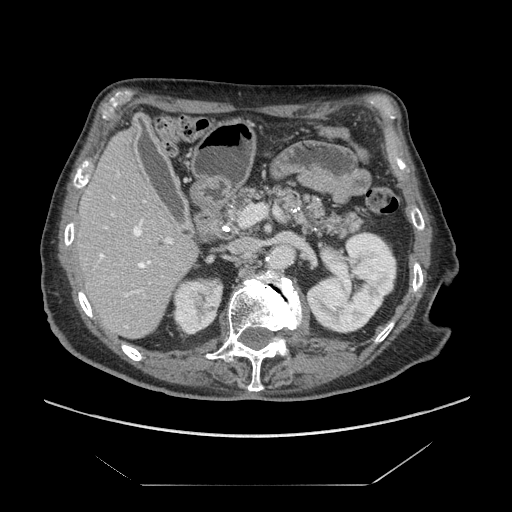

CT image
The pancreas appears at left=210, top=180, right=373, bottom=242.